Head. 240x240 px. Image width 240 mm.
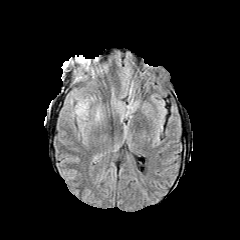
FLAIR MR.
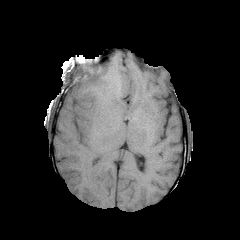
Same slice, T1-weighted MRI.
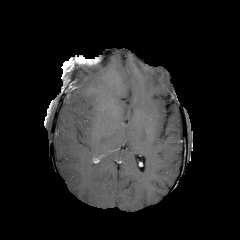
Post-contrast T1-weighted MRI of the same slice.
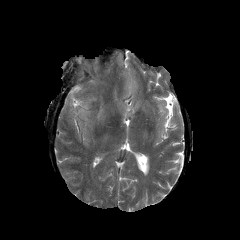
T2-weighted MRI.
{"edema": ["(left=75, top=101, right=87, bottom=115)"]}